FLAIR MRI.
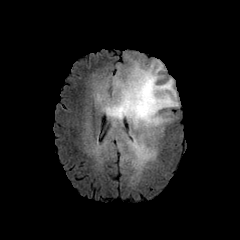
T1-weighted MR image.
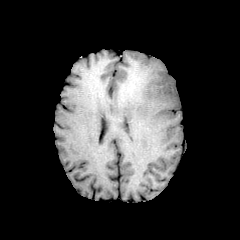
Post-contrast T1-weighted MR image.
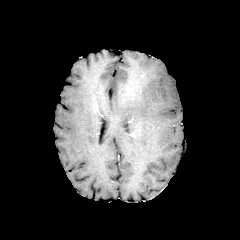
T2-weighted MR image.
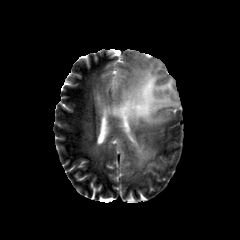
Head | 240x240 px
<segmentation>
  <non-enhancing_tumor_core><box>121,67,153,95</box>, <box>119,98,137,106</box></non-enhancing_tumor_core>
  <edema><box>129,136,155,166</box>, <box>97,60,178,135</box></edema>
</segmentation>